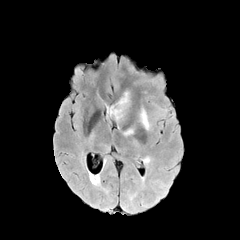
FLAIR MR.
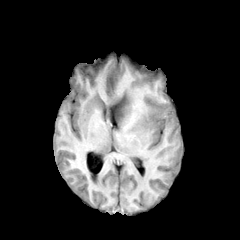
T1-weighted magnetic resonance of the same slice.
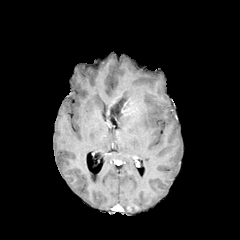
Same slice, post-contrast T1-weighted magnetic resonance.
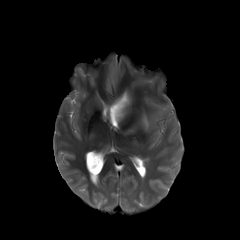
T2-weighted MR.
240x240 px
edema:
  - {"x1": 115, "y1": 99, "x2": 131, "y2": 122}
  - {"x1": 140, "y1": 109, "x2": 150, "y2": 130}
  - {"x1": 106, "y1": 105, "x2": 113, "y2": 118}
non-enhancing_tumor_core:
  - {"x1": 111, "y1": 100, "x2": 127, "y2": 114}